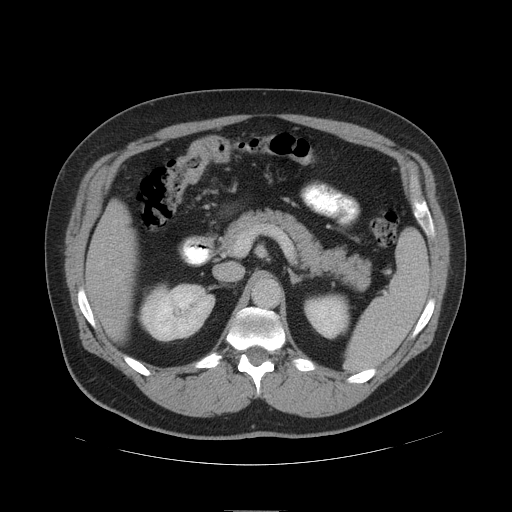 CT slice. Image size 512x512. Findings:
• colon tumor: l=176, t=136, r=221, b=187